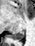 MRI, Medial temporal lobe
The posterior hippocampus lies within 10,30,24,40.